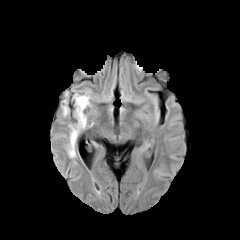
FLAIR MR.
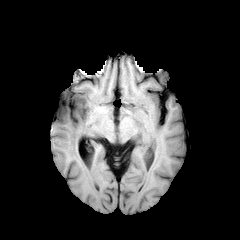
T1-weighted MRI.
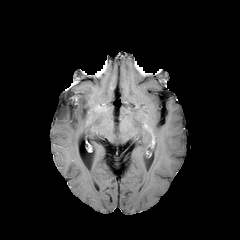
Same slice, post-contrast T1-weighted MRI.
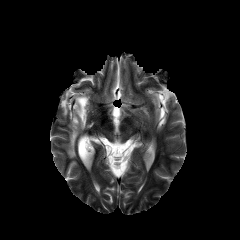
Same slice, T2-weighted MRI.
Head
Edema at rect(61, 89, 93, 158).